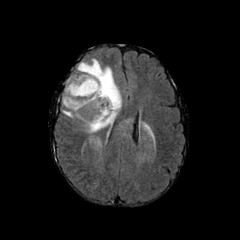
FLAIR magnetic resonance.
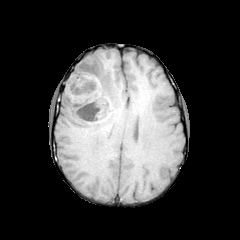
T1-weighted MR.
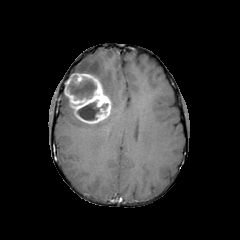
Same slice, post-contrast T1-weighted MR image.
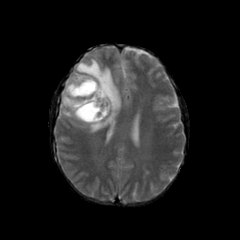
T2-weighted magnetic resonance.
Brain
Enhancing tumor at rect(64, 73, 111, 123).
Edema at rect(62, 96, 75, 118); rect(77, 58, 121, 133).
Non-enhancing tumor core at rect(69, 78, 96, 98); rect(77, 102, 100, 120).